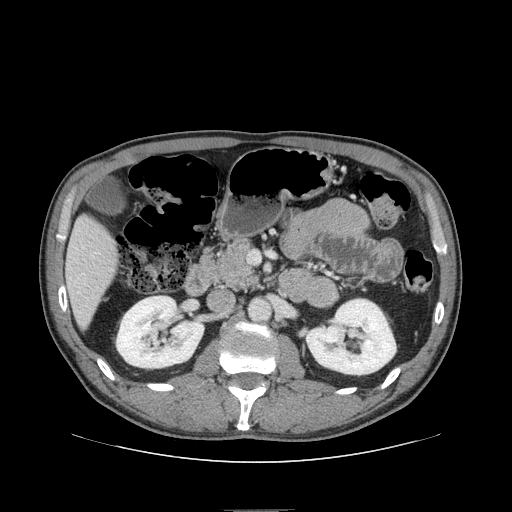

Abdomen | CT
{"pancreas": ["202, 243, 258, 288"]}